FLAIR MRI.
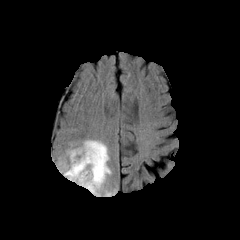
T1-weighted magnetic resonance.
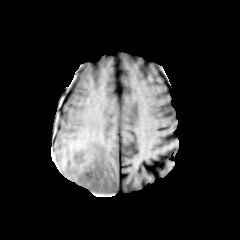
Post-contrast T1-weighted MR.
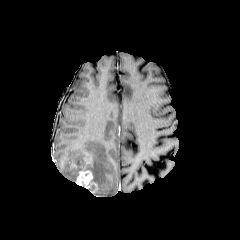
T2-weighted MR image.
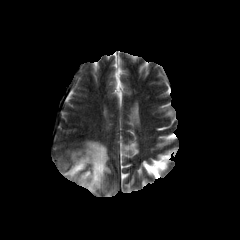
Brain; Image size 240x240
The edema is at region(63, 140, 115, 195). The enhancing tumor lies within region(76, 170, 97, 189).